CT scan slice.
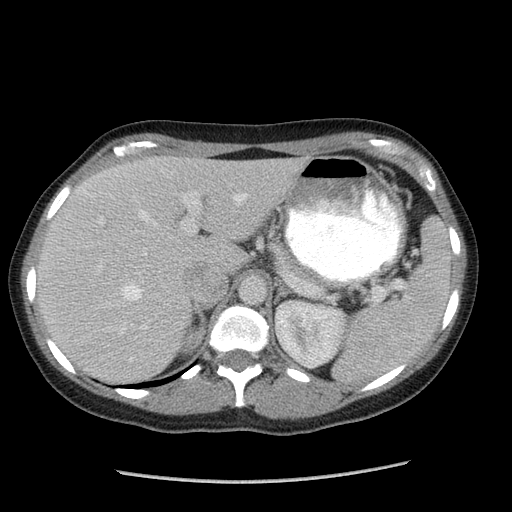

{"spleen": ["[x1=334, y1=219, x2=451, y2=384]"]}